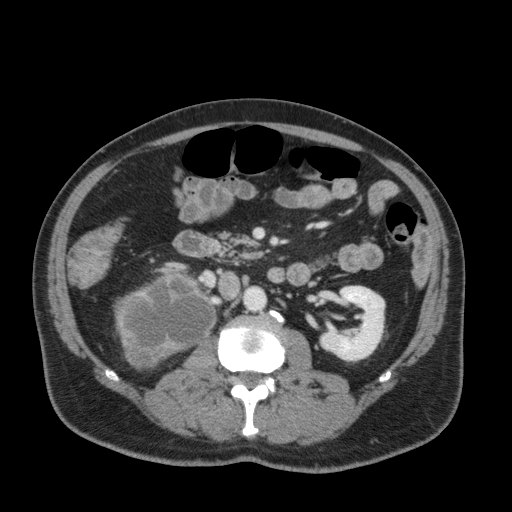
Computed tomography. Abdomen. Image size 512x512. Kidney — <bbox>321, 286, 384, 359</bbox>.